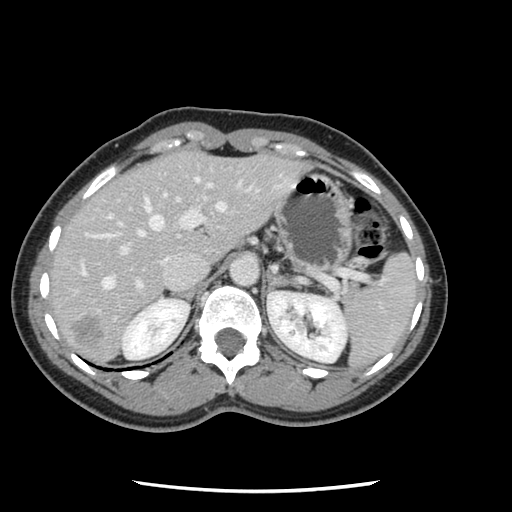 Abdomen; CT slice; Image size 512x512
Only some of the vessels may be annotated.
Hepatic vessel = [x1=207, y1=183, x2=210, y2=186], [x1=216, y1=202, x2=224, y2=209], [x1=138, y1=230, x2=143, y2=234], [x1=180, y1=209, x2=202, y2=226], [x1=144, y1=196, x2=162, y2=229], [x1=248, y1=187, x2=252, y2=189], [x1=163, y1=193, x2=165, y2=195], [x1=102, y1=276, x2=113, y2=288], [x1=81, y1=266, x2=84, y2=273], [x1=136, y1=280, x2=141, y2=287], [x1=108, y1=214, x2=111, y2=217], [x1=195, y1=177, x2=198, y2=180], [x1=176, y1=198, x2=178, y2=200], [x1=120, y1=246, x2=127, y2=252], [x1=89, y1=235, x2=110, y2=235].
Liver tumor = [x1=73, y1=316, x2=104, y2=346].